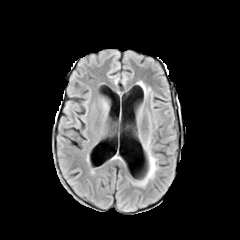
FLAIR MRI.
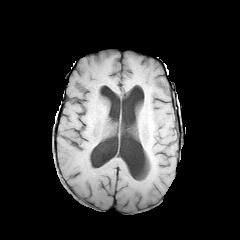
Same slice, T1-weighted magnetic resonance.
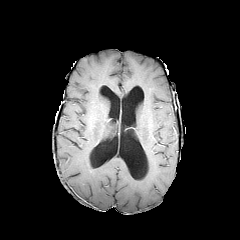
Post-contrast T1-weighted MRI.
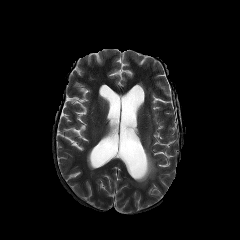
Same slice, T2-weighted magnetic resonance.
Brain
Edema: bounding box x1=138 y1=136 x2=157 y2=185.